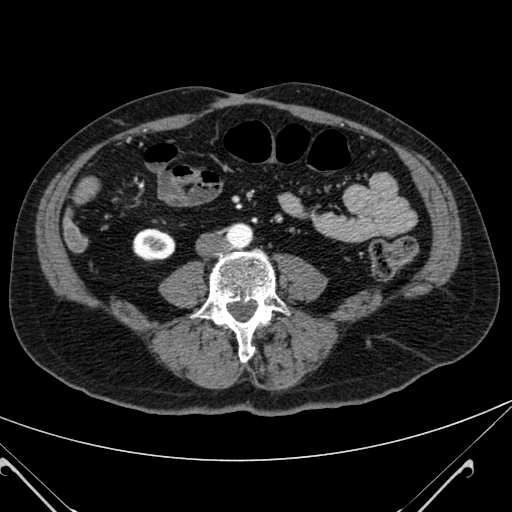 Image size 512x512 | Computed tomography | Abdomen

The kidney appears at [134,230,174,258].